CT image
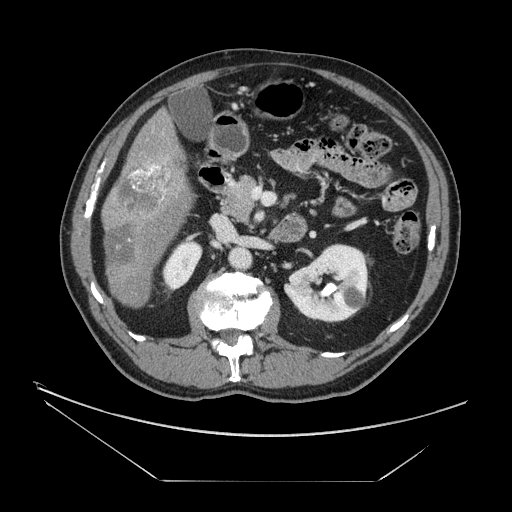
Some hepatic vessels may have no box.
Liver tumor at [118,162,178,211], [109,227,135,265].